CT slice
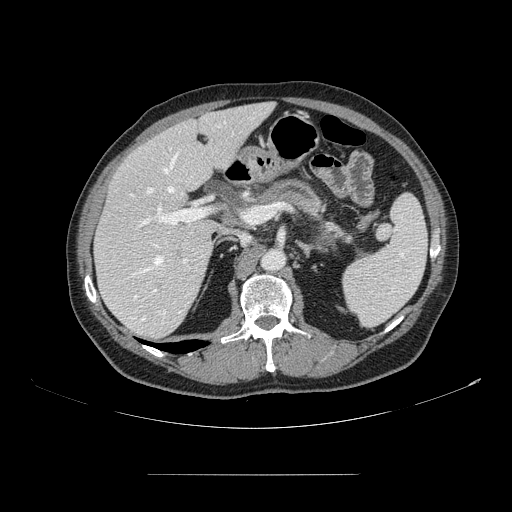 The pancreas lies within l=254, t=176, r=354, b=247.